FLAIR MRI.
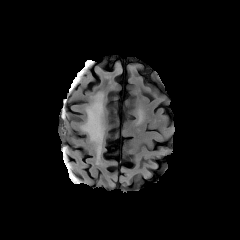
T1-weighted MR image.
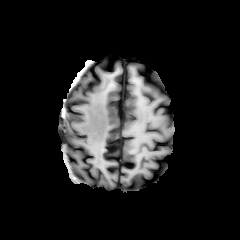
Post-contrast T1-weighted MR.
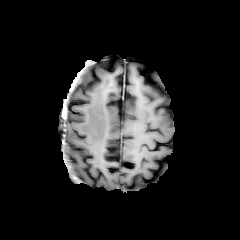
T2-weighted MRI.
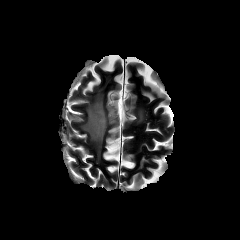
Edema = (81,93,104,159).